CT image; Abdomen; Slice 48 of 95
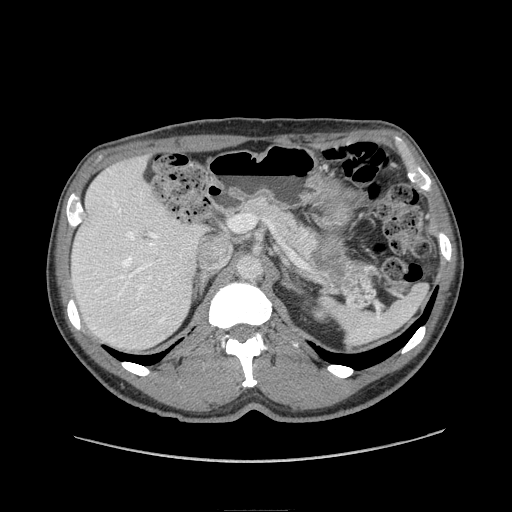
<segmentation>
  <pancreatic_tumor>(x1=311, y1=249, x2=345, y2=278)</pancreatic_tumor>
  <pancreas>(x1=242, y1=198, x2=363, y2=286)</pancreas>
</segmentation>